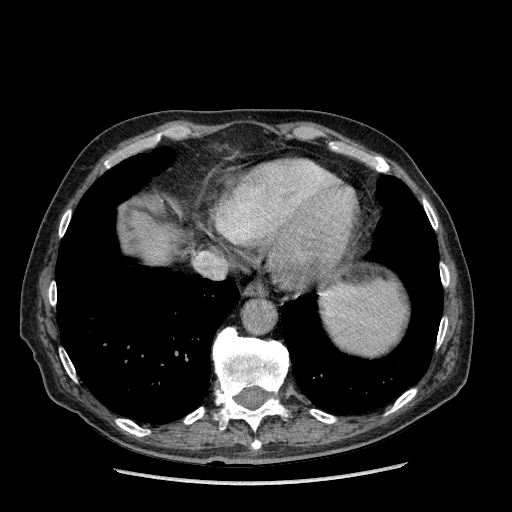

Image size 512x512 | Computed tomography
Liver = region(133, 213, 178, 264).